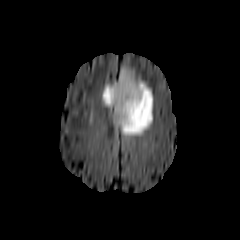
FLAIR MR.
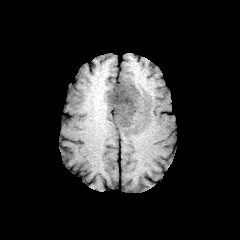
T1-weighted magnetic resonance of the same slice.
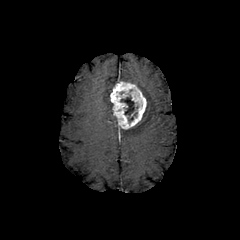
Post-contrast T1-weighted MR.
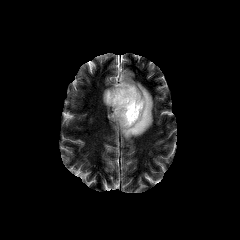
Same slice, T2-weighted magnetic resonance.
240x240 px
{
  "enhancing_tumor": [
    "x1=109 y1=79 x2=146 y2=129"
  ],
  "edema": [
    "x1=102 y1=80 x2=114 y2=108",
    "x1=119 y1=69 x2=153 y2=138"
  ],
  "non-enhancing_tumor_core": [
    "x1=121 y1=97 x2=134 y2=115"
  ]
}